CT 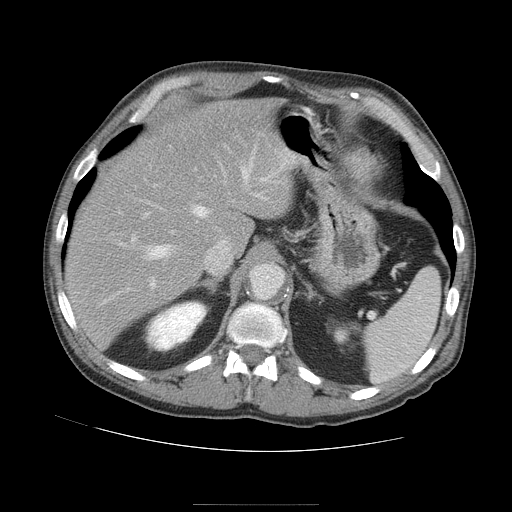

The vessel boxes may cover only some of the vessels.
Segmented structures:
- hepatic vessel: 224 144 225 146, 260 160 285 182, 221 165 223 171, 147 245 169 258, 144 213 148 217, 241 157 253 181, 150 278 155 287, 193 206 208 217, 102 297 112 303, 132 235 134 240, 281 153 285 157, 120 243 124 245, 171 231 173 232, 257 193 264 198